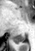 35x51, Magnetic resonance
{
  "posterior_hippocampus": [
    "(left=13, top=33, right=25, bottom=42)"
  ]
}